Slice 620 of 677 | CT scan slice
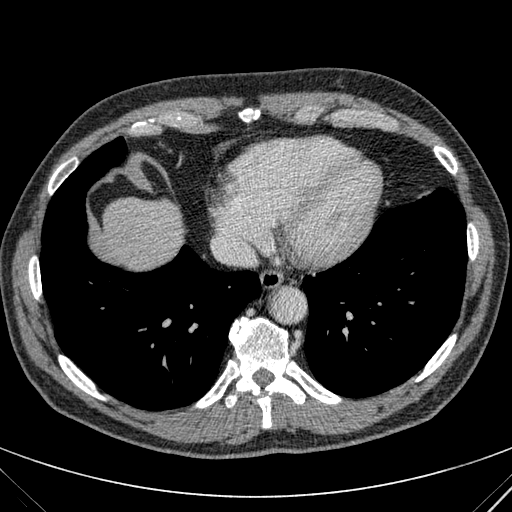 Annotated regions:
- liver: (101, 197, 181, 268)